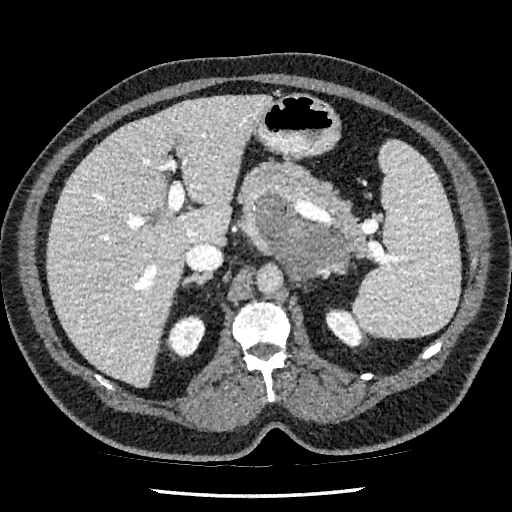

Computed tomography; Abdomen; 512x512
The liver lies within x1=47, y1=95, x2=270, y2=386. 2 kidney regions are located at x1=169, y1=317, x2=203, y2=355; x1=327, y1=312, x2=361, y2=345.